Slice 530/917 | Computed tomography
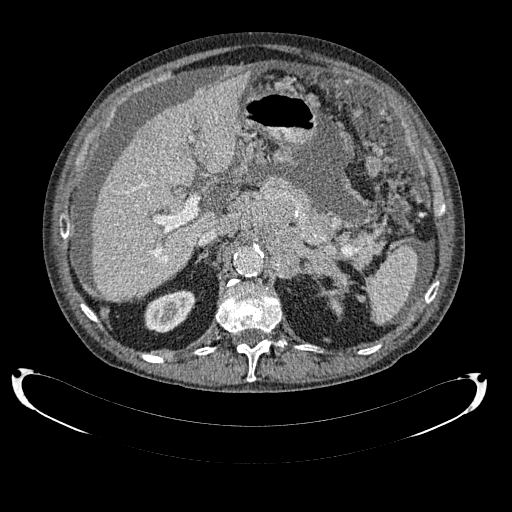 Hepatic lesion — bbox=[139, 127, 147, 137].
Liver — bbox=[91, 71, 250, 300].
Kidney — bbox=[145, 291, 194, 332]; bbox=[331, 299, 341, 313].